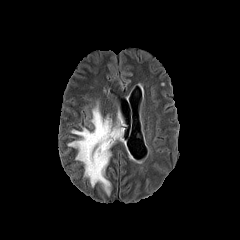
FLAIR magnetic resonance.
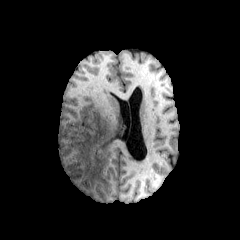
T1-weighted MR.
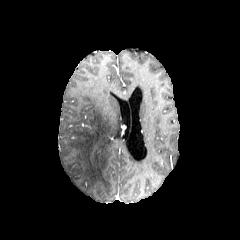
Post-contrast T1-weighted MR.
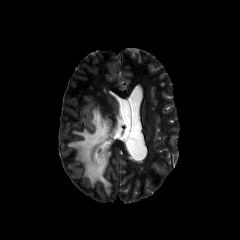
T2-weighted MRI.
Brain
{"edema": ["[x1=67, y1=101, x2=125, y2=196]"]}